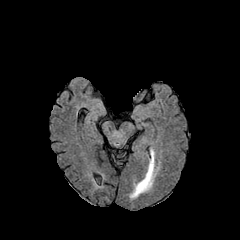
FLAIR MRI.
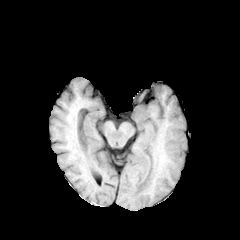
Same slice, T1-weighted MR image.
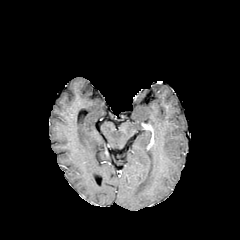
Post-contrast T1-weighted MRI of the same slice.
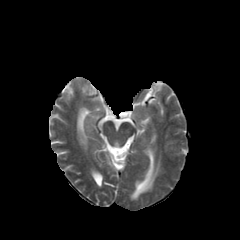
Same slice, T2-weighted MR.
Image size 240x240, Head
The edema is at 130,149,155,198.